Brain, Slice 111/155
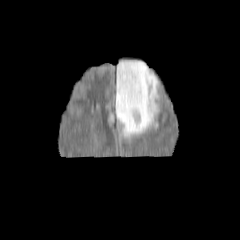
FLAIR MR image.
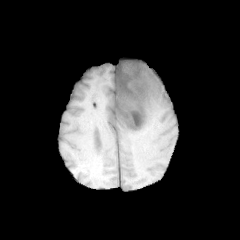
T1-weighted MR image.
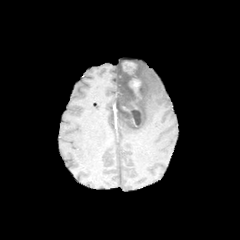
Post-contrast T1-weighted MR image of the same slice.
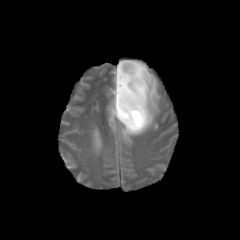
Same slice, T2-weighted MR image.
Findings:
- edema: <bbox>116, 63, 128, 97</bbox>, <bbox>115, 59, 159, 140</bbox>
- non-enhancing tumor core: <bbox>117, 60, 145, 127</bbox>
- enhancing tumor: <bbox>130, 79, 140, 95</bbox>, <bbox>123, 62, 137, 74</bbox>